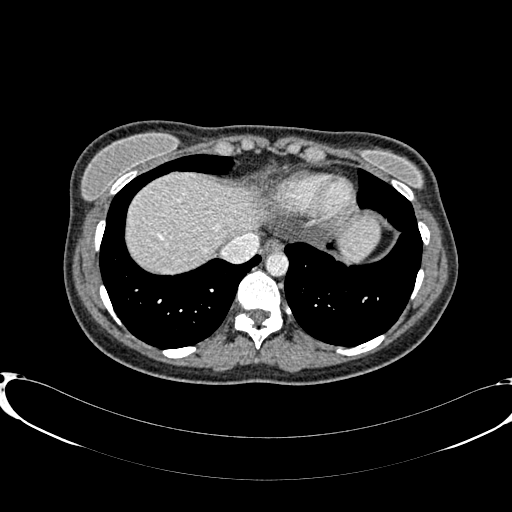

Image size 512x512, Computed tomography, Abdomen
• liver: (127, 172, 262, 272), (340, 217, 378, 260)